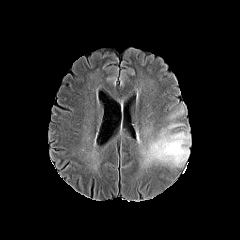
FLAIR MR.
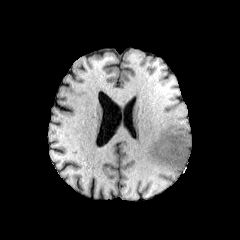
T1-weighted MRI of the same slice.
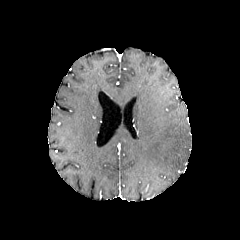
Post-contrast T1-weighted MR.
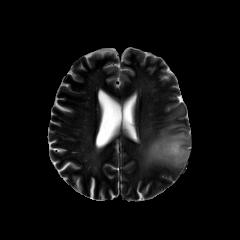
T2-weighted magnetic resonance.
Edema at region(146, 130, 190, 165).